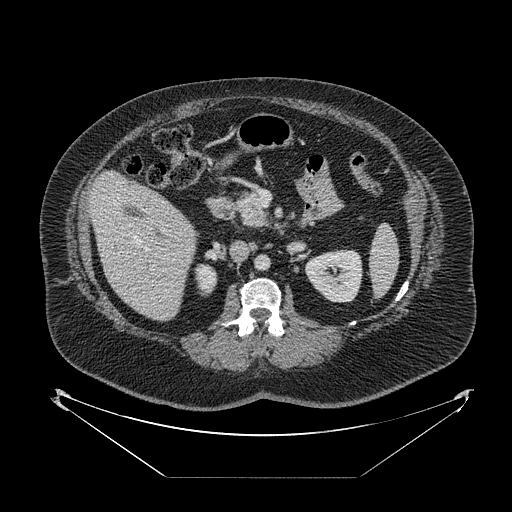

512x512, CT slice, Abdomen

<segmentation>
  <pancreas>left=235, top=191, right=268, bottom=228</pancreas>
</segmentation>